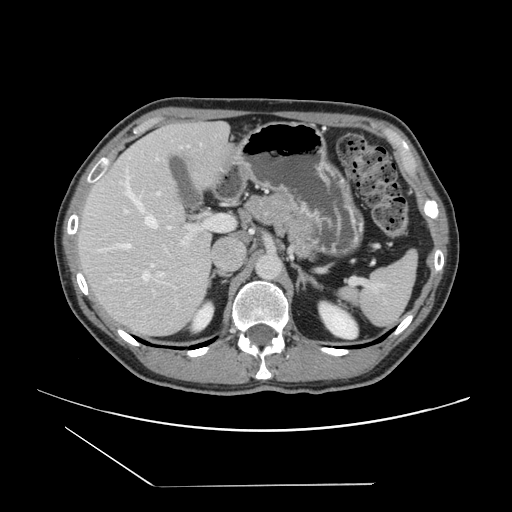 CT slice.

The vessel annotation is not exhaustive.
12 hepatic vessel regions are bounded by 112:244:114:248, 146:213:151:216, 125:167:130:176, 120:274:123:278, 180:146:181:148, 108:278:111:280, 187:145:189:146, 105:248:111:248, 102:251:106:252, 156:276:167:283, 119:181:121:183, 155:157:158:159.